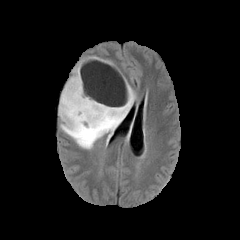
FLAIR MR.
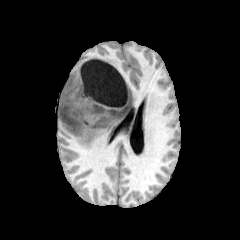
T1-weighted magnetic resonance of the same slice.
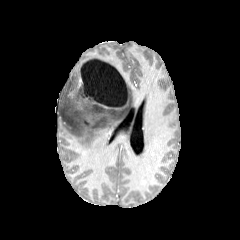
Post-contrast T1-weighted MR image.
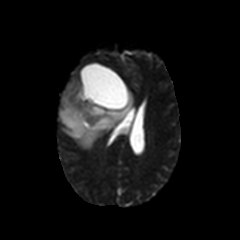
T2-weighted magnetic resonance of the same slice.
Edema: 100,106,113,115; 58,64,135,149.
Non-enhancing tumor core: 60,108,85,133; 77,90,128,123.